Slice 80/155 | Image size 240x240
FLAIR MR image.
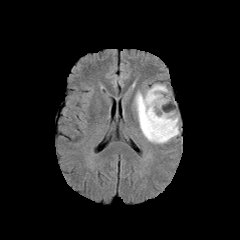
T1-weighted MR image.
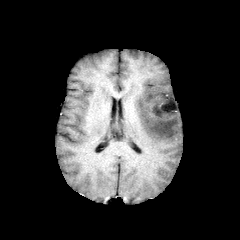
Post-contrast T1-weighted magnetic resonance.
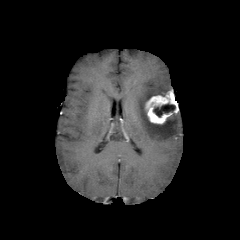
T2-weighted magnetic resonance.
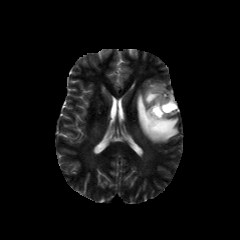
edema:
  - box=[135, 83, 179, 143]
non-enhancing_tumor_core:
  - box=[153, 103, 175, 117]
enhancing_tumor:
  - box=[144, 90, 178, 124]